FLAIR MR image.
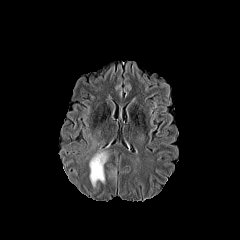
T1-weighted MR image.
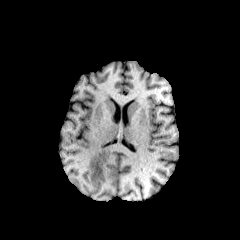
Post-contrast T1-weighted magnetic resonance.
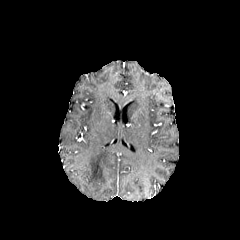
T2-weighted MR image.
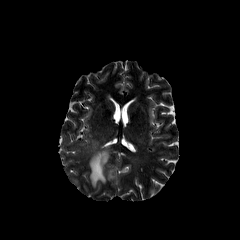
The edema appears at bbox(86, 139, 109, 188).